FLAIR MR image.
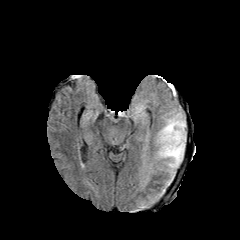
T1-weighted MR image.
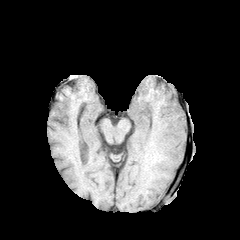
Post-contrast T1-weighted magnetic resonance.
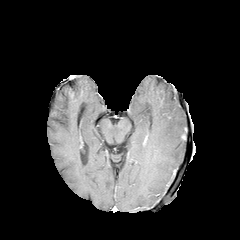
T2-weighted MR image.
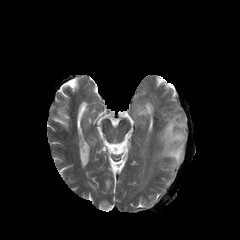
Image size 240x240, Brain
{
  "edema": [
    "161:119:184:173"
  ]
}